Field of view 240x240 mm.
FLAIR magnetic resonance.
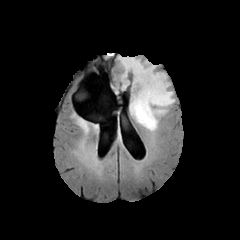
T1-weighted MRI.
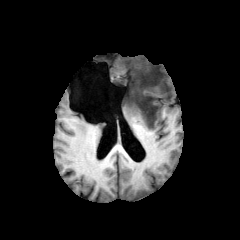
Post-contrast T1-weighted MR image.
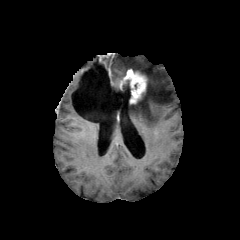
T2-weighted magnetic resonance.
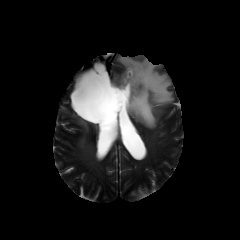
Edema — 118 57 174 130.
Non-enhancing tumor core — 112 80 130 97, 132 68 155 107.
Enhancing tumor — 118 69 147 103.